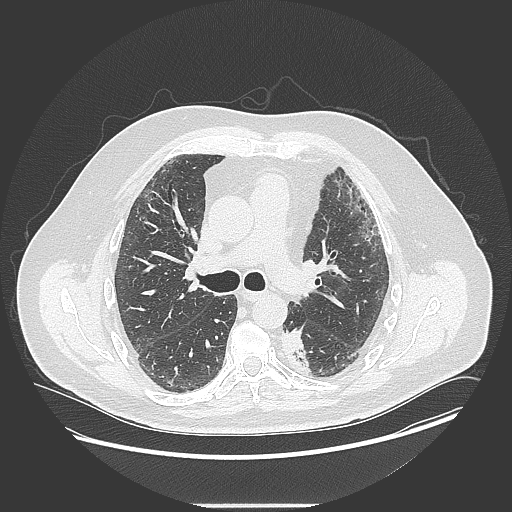

CT slice, Thorax, 512x512 px
2 lung tumor regions appear at [288, 302, 297, 314], [281, 324, 313, 376].